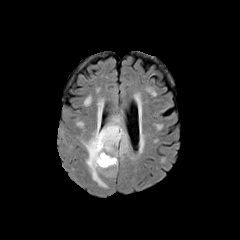
FLAIR magnetic resonance.
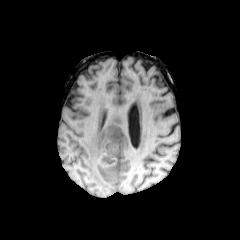
T1-weighted MR image of the same slice.
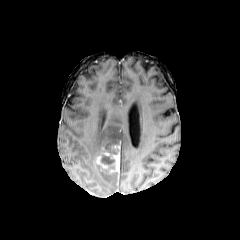
Same slice, post-contrast T1-weighted MR.
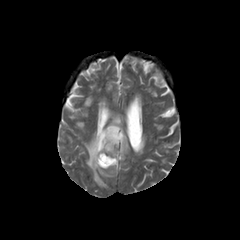
T2-weighted magnetic resonance.
Brain
Non-enhancing tumor core at {"x1": 98, "y1": 143, "x2": 120, "y2": 168}.
Edema at {"x1": 81, "y1": 104, "x2": 129, "y2": 187}.
Enhancing tumor at {"x1": 93, "y1": 146, "x2": 120, "y2": 175}.